FLAIR MR image.
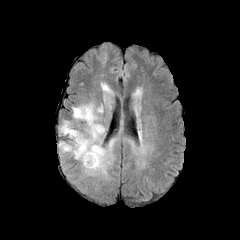
T1-weighted MRI.
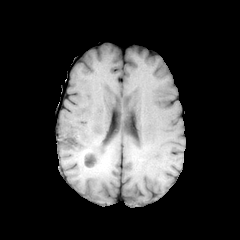
Post-contrast T1-weighted MR.
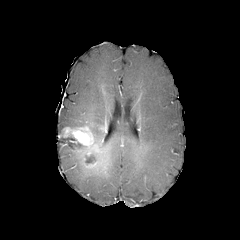
T2-weighted MRI.
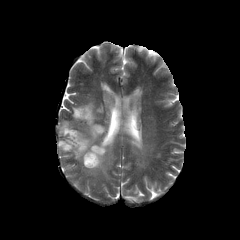
Brain
3 edema regions are located at (left=58, top=138, right=116, bottom=176), (left=58, top=82, right=116, bottom=144), (left=134, top=90, right=139, bottom=103). 3 non-enhancing tumor core regions appear at (left=83, top=128, right=95, bottom=147), (left=75, top=143, right=107, bottom=168), (left=59, top=129, right=79, bottom=148). The enhancing tumor is at (left=64, top=127, right=97, bottom=154).